512x512 | CT scan slice | Abdomen

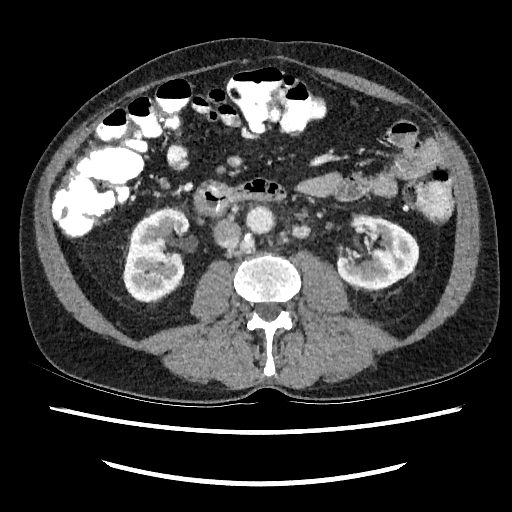
Annotated regions:
* kidney: rect(124, 209, 188, 300); rect(338, 217, 417, 288)